Field of view 434x434 mm; CT image; Lower abdomen 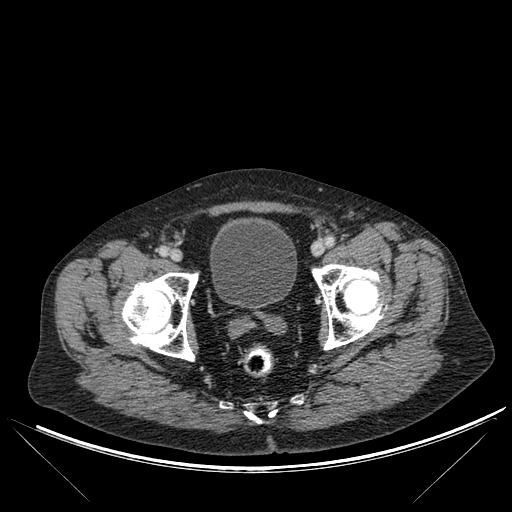

{"urinary_bladder": ["<bbox>210, 217, 297, 307</bbox>"], "bone": ["<bbox>244, 404, 261, 423</bbox>", "<bbox>121, 272, 197, 361</bbox>", "<bbox>268, 403, 277, 417</bbox>", "<bbox>312, 264, 384, 349</bbox>", "<bbox>220, 403, 230, 408</bbox>"]}